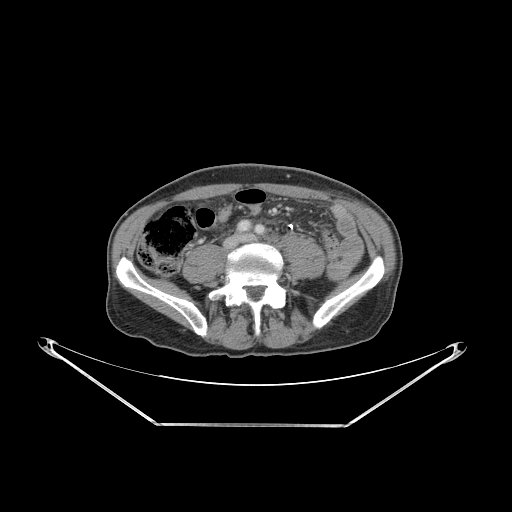 CT scan slice.

Bone: [313, 257, 384, 327], [209, 244, 286, 334], [116, 257, 206, 335].